Computed tomography | Slice 68/178 | 512x512 px
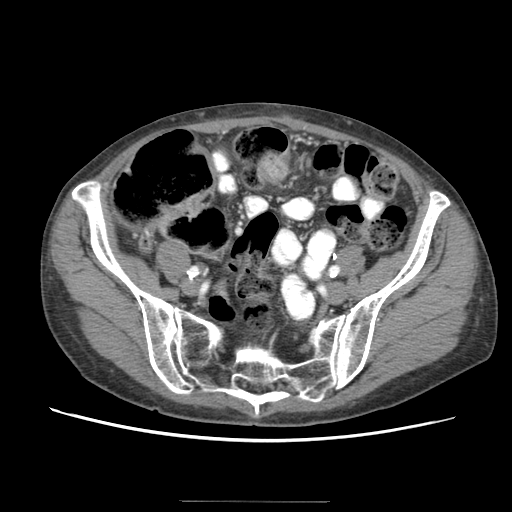 Colon tumor — 258:153:287:183.